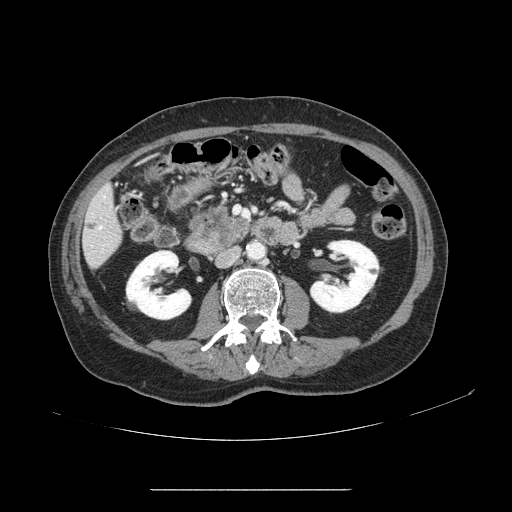 CT slice

{"pancreas": ["192:205:250:250"], "pancreatic_tumor": ["213:212:246:241"]}